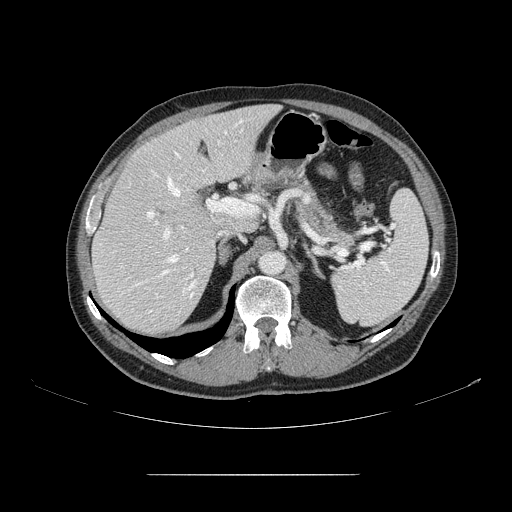 Computed tomography

- pancreas: x1=294 y1=183 x2=345 y2=240